240x240.
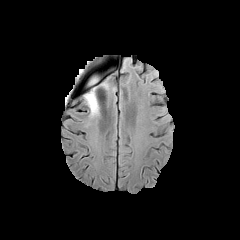
FLAIR MRI.
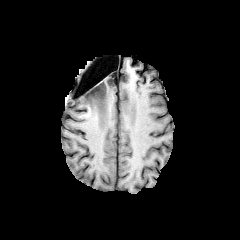
T1-weighted magnetic resonance.
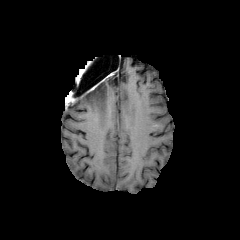
Same slice, post-contrast T1-weighted MR.
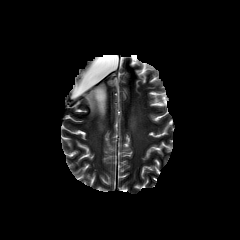
T2-weighted MRI of the same slice.
The edema is at bbox(82, 83, 108, 117).